Image size 512x512, Slice index 44, Field of view 350x350 mm, CT scan slice

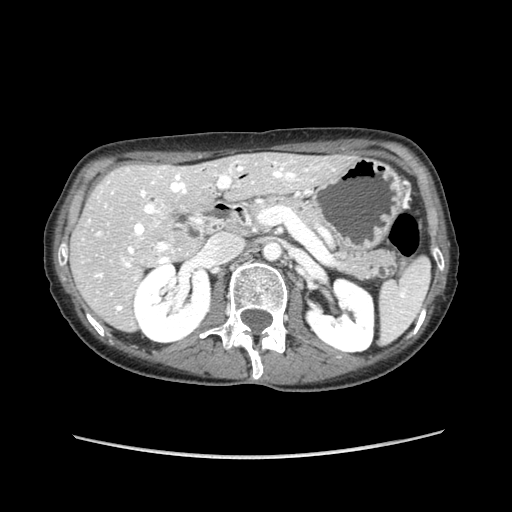

pancreas: (left=228, top=194, right=323, bottom=234), (left=332, top=246, right=393, bottom=279)